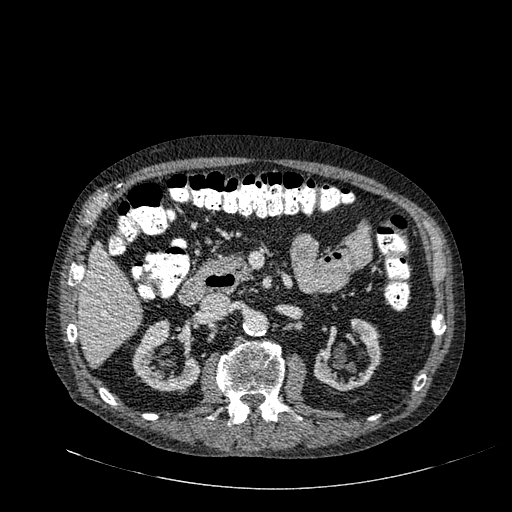
CT

kidney:
  - (345,333,356,344)
  - (132,319,200,391)
  - (314,318,380,390)
liver:
  - (81,243,141,367)